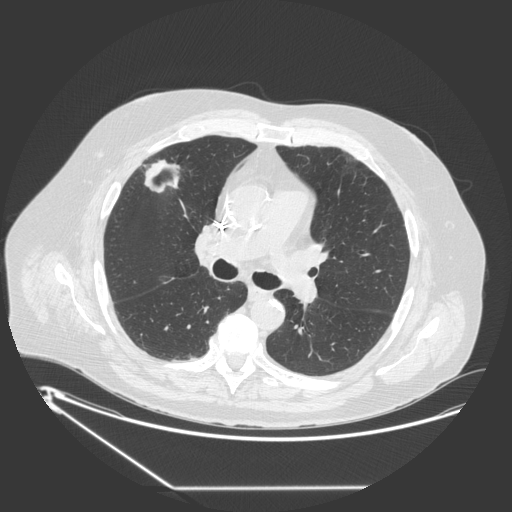

CT image, Image size 512x512, Chest
lung tumor: left=138, top=159, right=180, bottom=194